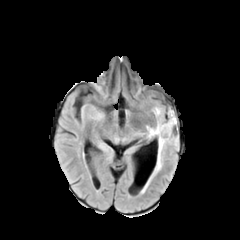
FLAIR magnetic resonance.
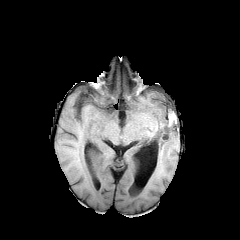
T1-weighted MRI.
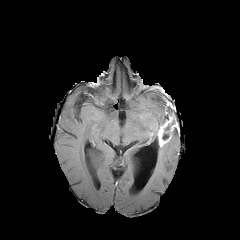
Post-contrast T1-weighted MRI of the same slice.
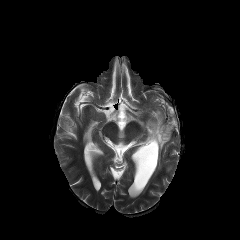
T2-weighted MR image of the same slice.
Head
The non-enhancing tumor core appears at x1=162, y1=124, x2=171, y2=139. The enhancing tumor appears at x1=150, y1=117, x2=173, y2=145. 2 edema regions are bounded by x1=140, y1=132, x2=178, y2=193; x1=144, y1=104, x2=169, y2=139.